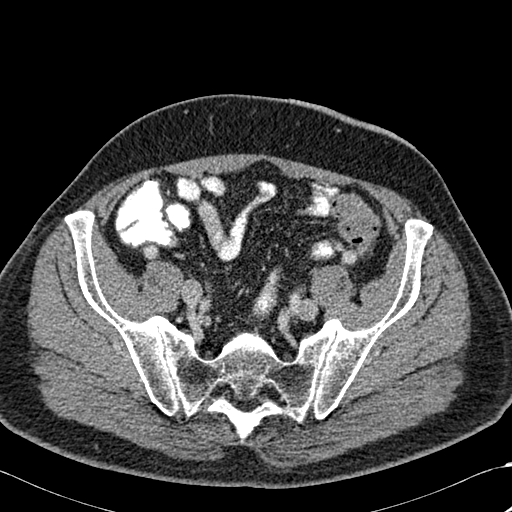 CT slice
Bone = 65:211:432:437.